CT.

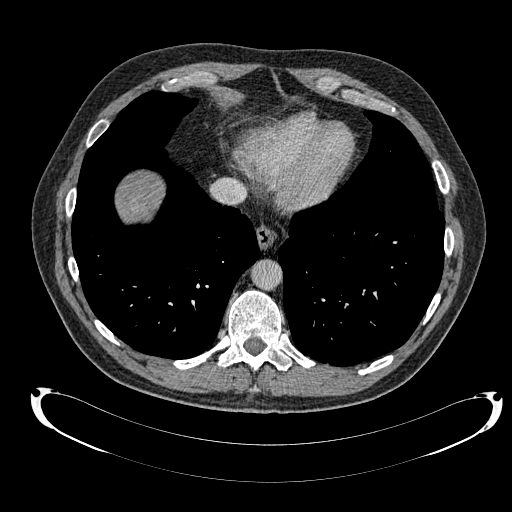
liver: bbox=[129, 198, 138, 213]